Brain, 240x240, Slice 76/155
FLAIR MR.
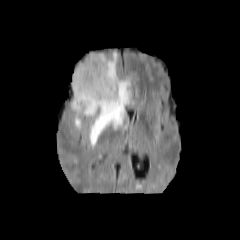
T1-weighted MRI.
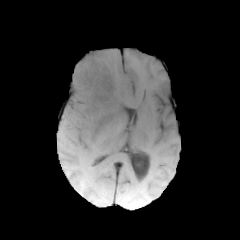
Post-contrast T1-weighted MR.
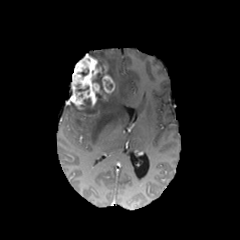
T2-weighted MR image.
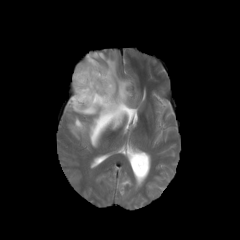
Non-enhancing tumor core: bounding box x1=88, y1=51, x2=108, y2=71; x1=70, y1=72, x2=114, y2=114.
Enhancing tumor: bounding box x1=68, y1=53, x2=115, y2=109.
Edema: bounding box x1=74, y1=51, x2=134, y2=147.